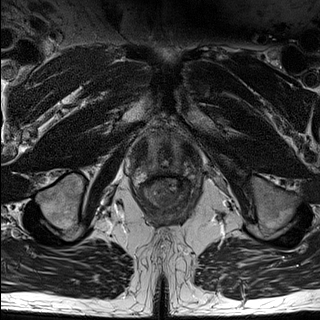
T2-weighted magnetic resonance.
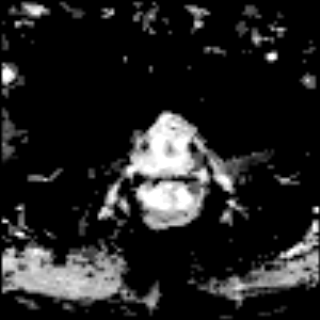
ADC magnetic resonance of the same slice.
Pelvis
The prostate transition zone is bounded by x1=150 y1=135 x2=182 y2=174.